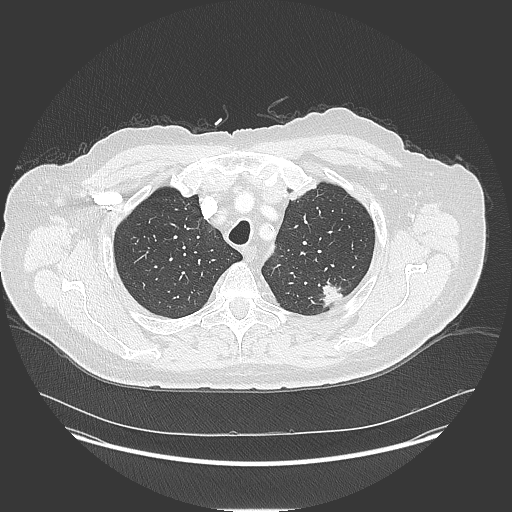
Thorax. 512x512. CT. The lung tumor is located at [x1=318, y1=283, x2=342, y2=307].